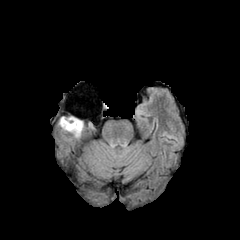
FLAIR MR image.
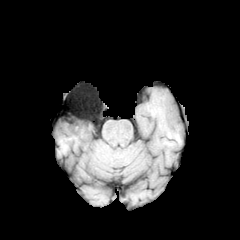
Same slice, T1-weighted MR.
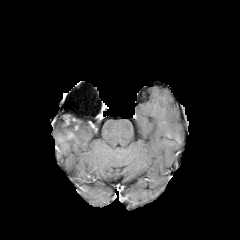
Post-contrast T1-weighted MR.
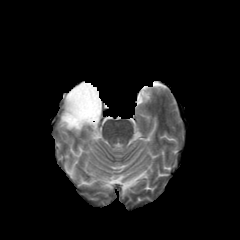
T2-weighted MR image.
240x240. Head.
non-enhancing tumor core: 65, 115, 79, 127 | edema: 58, 120, 83, 137